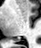
Magnetic resonance
Posterior hippocampus: bounding box [15,39,19,41].